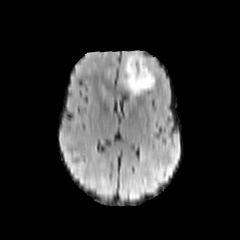
FLAIR MRI.
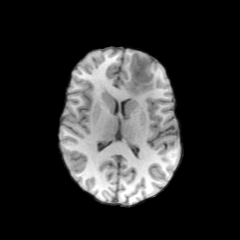
T1-weighted magnetic resonance.
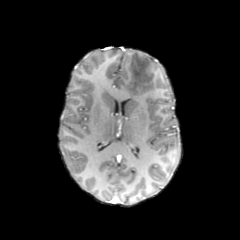
Post-contrast T1-weighted MRI.
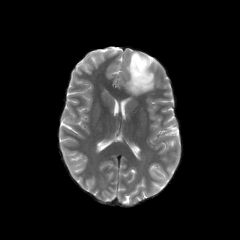
T2-weighted MRI.
Brain
Findings:
- edema: (x1=123, y1=51, x2=155, y2=95)
- non-enhancing tumor core: (x1=129, y1=53, x2=152, y2=92)